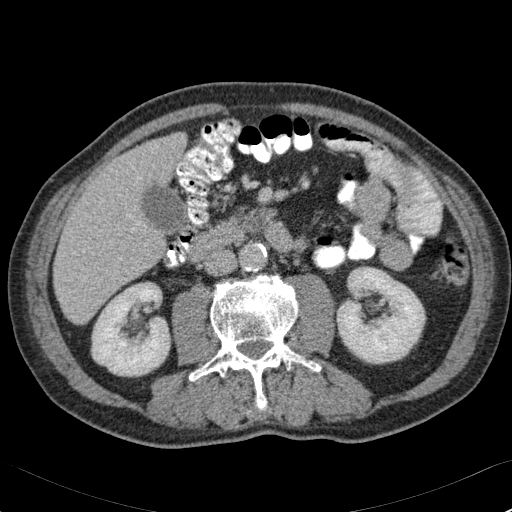

512x512, Computed tomography
liver: 54:133:186:323 | kidney: 337:267:424:363, 92:283:169:375